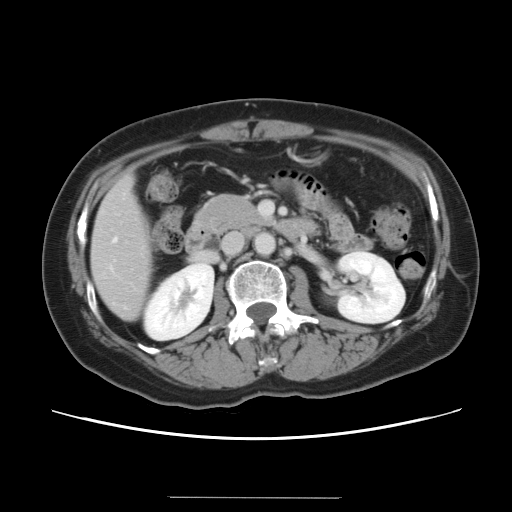 Abdomen | Computed tomography
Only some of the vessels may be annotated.
3 hepatic vessel regions are located at [x1=109, y1=267, x2=111, y2=270], [x1=112, y1=238, x2=116, y2=242], [x1=124, y1=307, x2=126, y2=308].